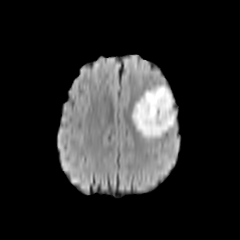
FLAIR MR.
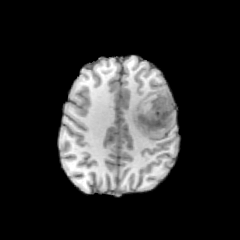
T1-weighted MR image.
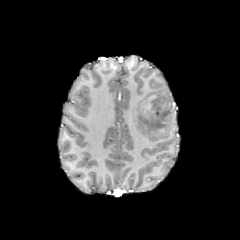
Post-contrast T1-weighted MRI.
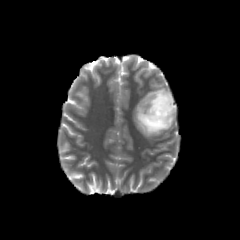
Same slice, T2-weighted MR image.
Brain
non-enhancing_tumor_core:
  - l=138, t=91, r=172, b=132
edema:
  - l=131, t=85, r=177, b=139